Image width 240 mm, Brain, 240x240
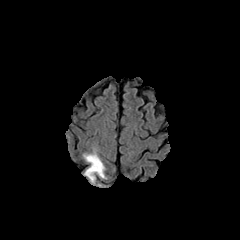
FLAIR magnetic resonance.
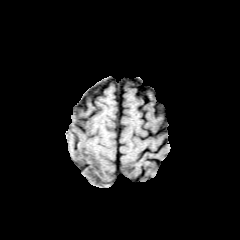
T1-weighted MRI.
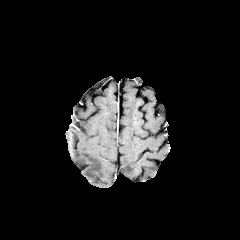
Post-contrast T1-weighted magnetic resonance of the same slice.
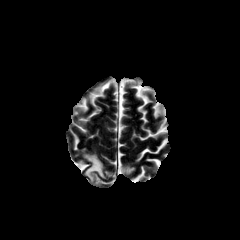
Same slice, T2-weighted magnetic resonance.
edema:
  - x1=82 y1=150 x2=108 y2=183